Image size 240x240
FLAIR magnetic resonance.
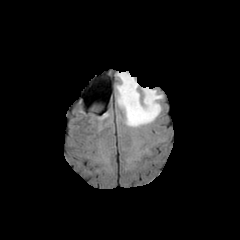
T1-weighted magnetic resonance.
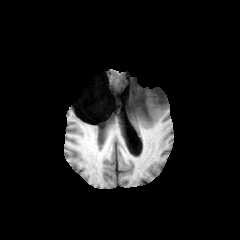
Post-contrast T1-weighted MR.
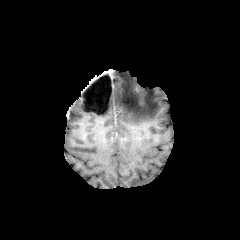
T2-weighted MR.
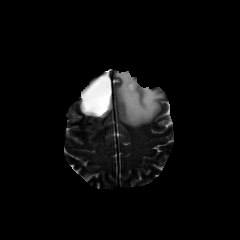
Edema: bounding box 117,72,162,127.